Computed tomography | Pelvis 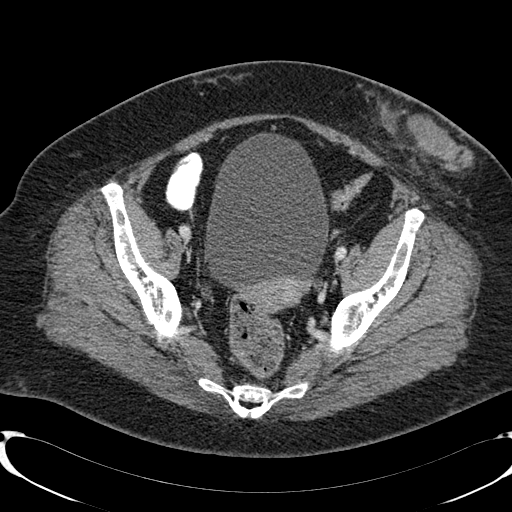
<segmentation>
  <urinary_bladder>rect(205, 133, 328, 289)</urinary_bladder>
</segmentation>